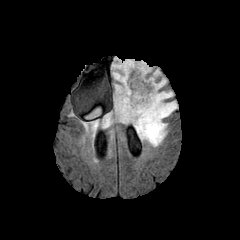
FLAIR magnetic resonance.
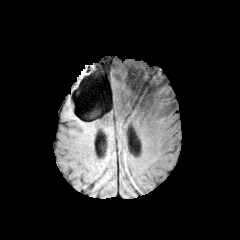
T1-weighted MRI.
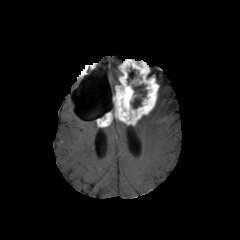
Same slice, post-contrast T1-weighted magnetic resonance.
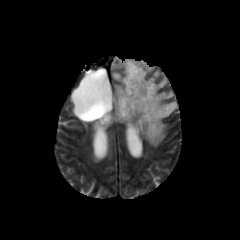
Same slice, T2-weighted MR.
Brain
The enhancing tumor is at [96,60,159,126]. 2 non-enhancing tumor core regions are bounded by [127,68,136,81], [130,84,146,108]. 4 edema regions appear at [150,68,161,79], [111,60,120,85], [134,77,177,146], [86,108,101,119].